240x240 px, Head
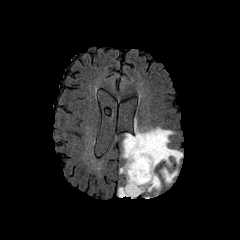
FLAIR magnetic resonance.
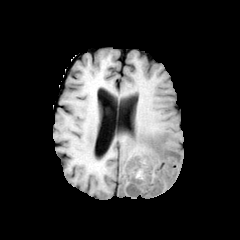
Same slice, T1-weighted MRI.
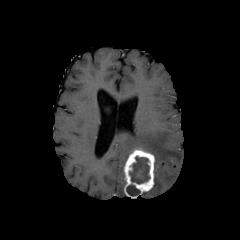
Post-contrast T1-weighted MRI.
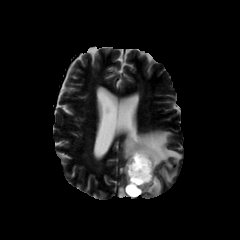
T2-weighted MR.
Segmented structures:
• enhancing tumor: rect(123, 147, 156, 198); rect(136, 166, 144, 178)
• non-enhancing tumor core: rect(130, 157, 149, 183); rect(127, 185, 139, 195)
• edema: rect(118, 186, 125, 197); rect(122, 118, 182, 184); rect(149, 171, 162, 195)